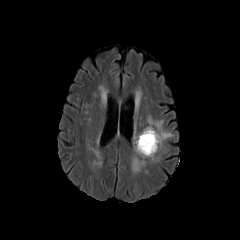
FLAIR MR.
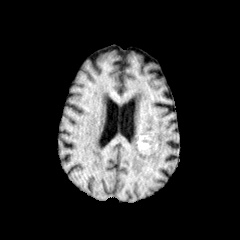
T1-weighted magnetic resonance.
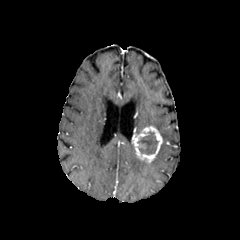
Post-contrast T1-weighted MRI.
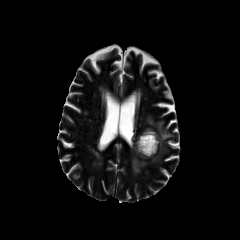
Same slice, T2-weighted magnetic resonance.
Head
Annotated regions:
- non-enhancing tumor core: region(136, 129, 158, 155)
- enhancing tumor: region(132, 125, 162, 162)
- edema: region(146, 116, 174, 142); region(131, 147, 146, 174)